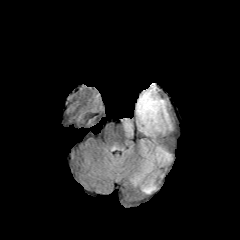
FLAIR MR image.
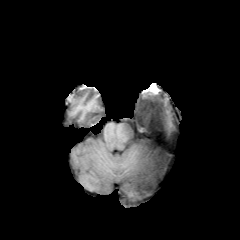
T1-weighted magnetic resonance.
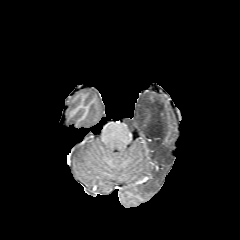
Post-contrast T1-weighted MR image of the same slice.
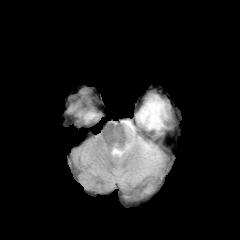
T2-weighted MR image.
{"edema": ["bbox(124, 90, 170, 184)", "bbox(141, 180, 156, 193)"], "non-enhancing_tumor_core": ["bbox(139, 138, 162, 172)", "bbox(138, 173, 154, 186)", "bbox(138, 100, 166, 135)", "bbox(126, 120, 132, 136)"]}